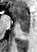 37x52, MRI
The anterior hippocampus lies within left=11, top=7, right=29, bottom=22. The posterior hippocampus is bounded by left=20, top=23, right=29, bottom=32.